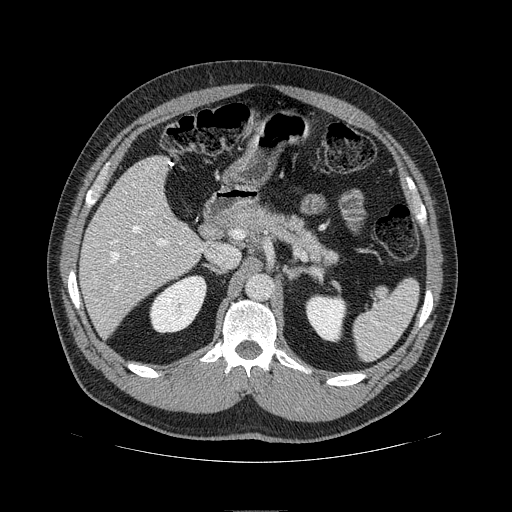
512x512; Abdomen; Computed tomography
pancreas: [232, 203, 336, 264]